Brain, 240x240 px
FLAIR MR.
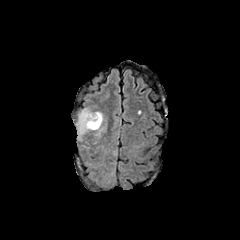
T1-weighted magnetic resonance.
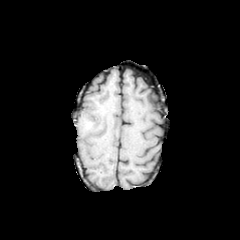
Post-contrast T1-weighted MR.
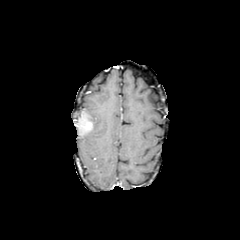
T2-weighted MR.
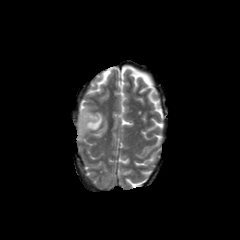
Segmented structures:
• edema: 81, 109, 103, 137
• enhancing tumor: 77, 111, 92, 134